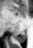
Medial temporal lobe; MR image; Image size 33x48
The posterior hippocampus is located at (left=15, top=30, right=26, bottom=42).